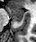

36x42; MRI; Hippocampus

The anterior hippocampus is at (6, 8, 23, 20). The posterior hippocampus lies within (14, 21, 20, 22).